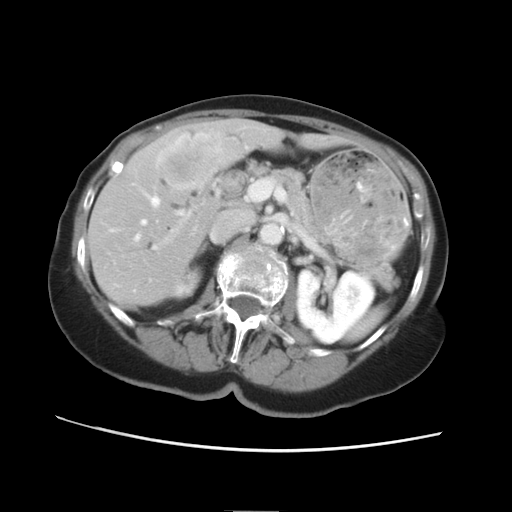

CT image. Image size 512x512. Abdomen.
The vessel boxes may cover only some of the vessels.
Findings:
- hepatic vessel: <box>154,245,157,248</box>, <box>178,211,188,215</box>, <box>152,198,158,204</box>
- liver tumor: <box>156,134,221,189</box>